CT scan slice; Abdomen; Slice index 338; 512x512 px 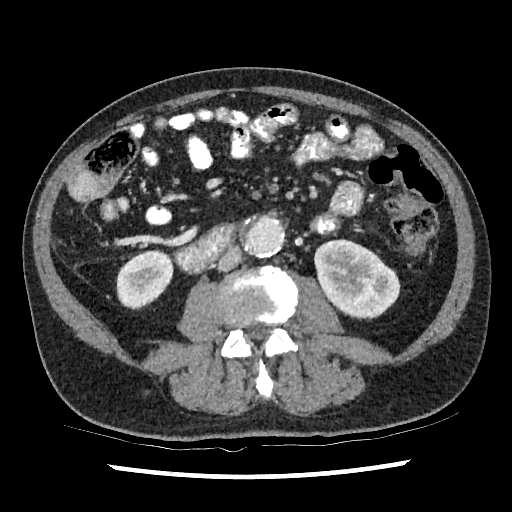 {"kidney": ["[314,240,399,317]", "[117,251,172,308]"]}